Field of view 454x454 mm | Slice 84 of 241 | Computed tomography 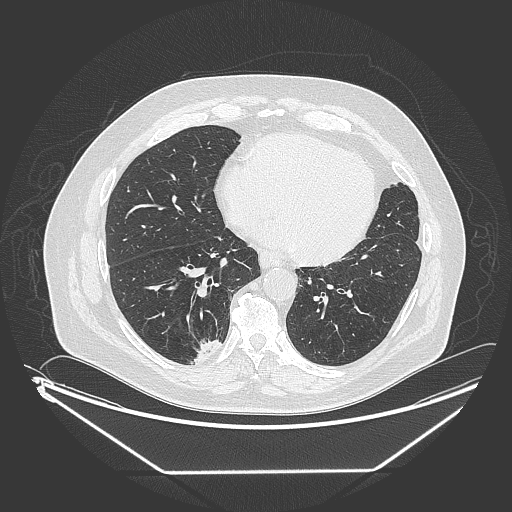

Lung tumor: 190 337 221 364.